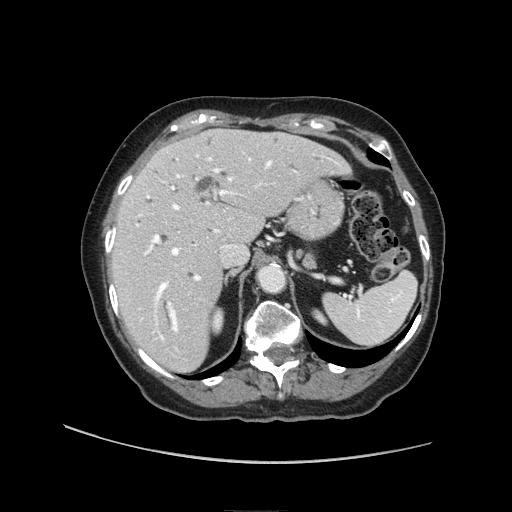

CT
{
  "pancreas": [
    "299,249,314,265"
  ]
}